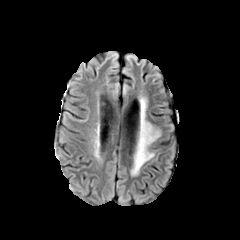
FLAIR magnetic resonance.
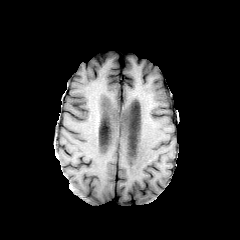
T1-weighted MR of the same slice.
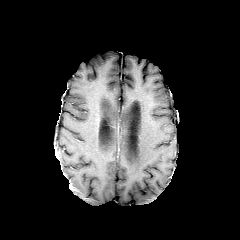
Same slice, post-contrast T1-weighted MRI.
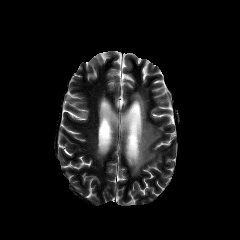
T2-weighted MRI.
Head | 240x240
The edema appears at <bbox>131, 98, 160, 174</bbox>.